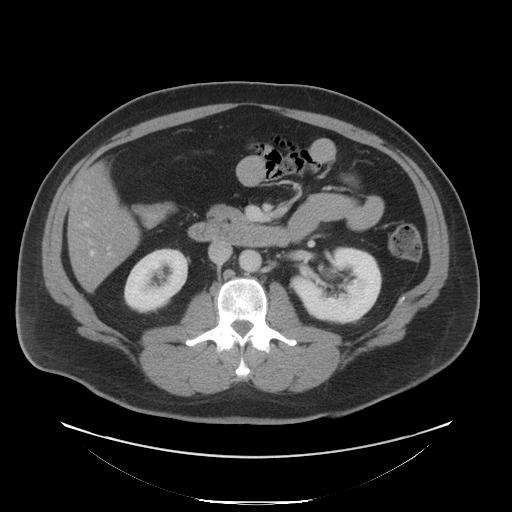

Abdomen, Computed tomography

Pancreas at region(209, 206, 247, 226).